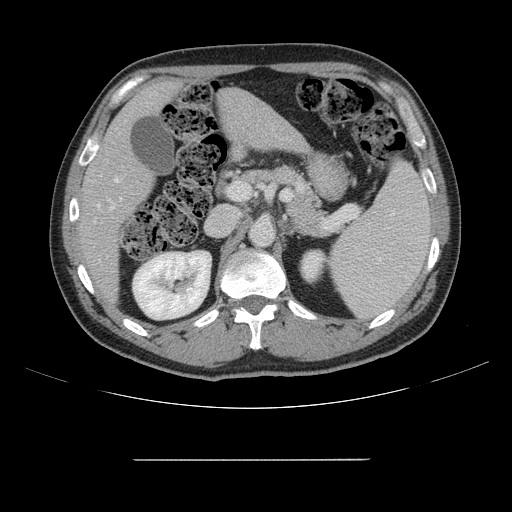 512x512; CT image; Abdomen
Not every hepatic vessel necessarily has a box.
6 hepatic vessel regions are located at <box>109,199,110,200</box>, <box>110,205,114,209</box>, <box>115,177,117,181</box>, <box>119,198,120,200</box>, <box>98,204,99,207</box>, <box>94,220,95,223</box>.